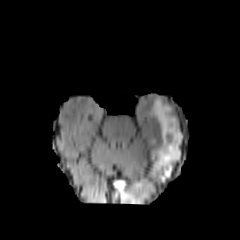
FLAIR magnetic resonance.
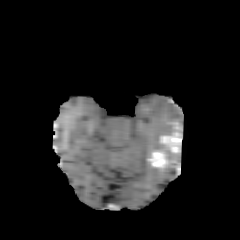
T1-weighted MR image of the same slice.
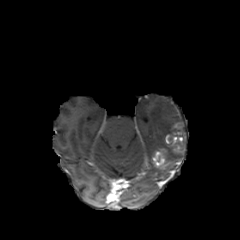
Post-contrast T1-weighted MRI.
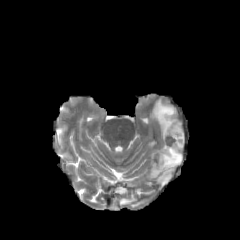
T2-weighted MR image of the same slice.
Brain
Non-enhancing tumor core at (x1=166, y1=125, x2=181, y2=135), (x1=158, y1=161, x2=172, y2=169).
Edema at (x1=150, y1=97, x2=183, y2=177).
Enhancing tumor at (x1=166, y1=135, x2=184, y2=152), (x1=152, y1=149, x2=170, y2=166).